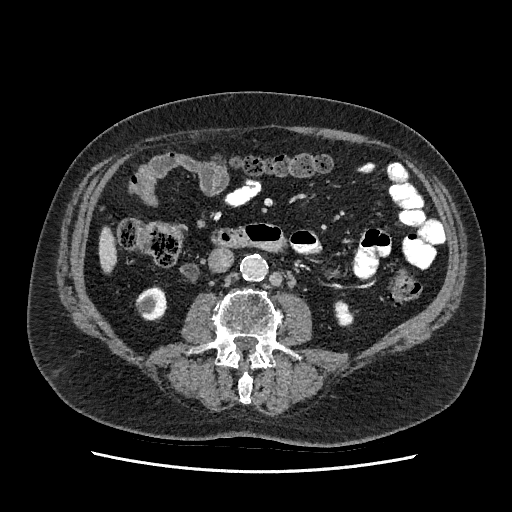

512x512 px, CT image
Annotated regions:
* liver: [x1=100, y1=228, x2=115, y2=271]
* kidney: [x1=336, y1=303, x2=351, y2=324], [x1=139, y1=288, x2=165, y2=319]